FLAIR MRI.
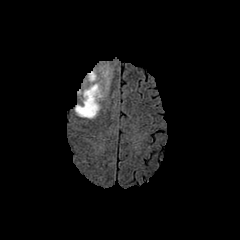
T1-weighted MRI.
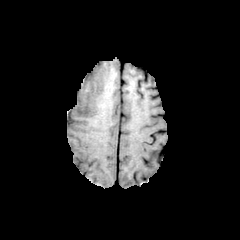
Post-contrast T1-weighted MR.
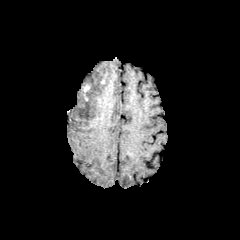
T2-weighted MRI.
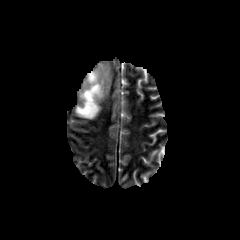
Brain; 240x240
Edema at (75, 70, 104, 119).